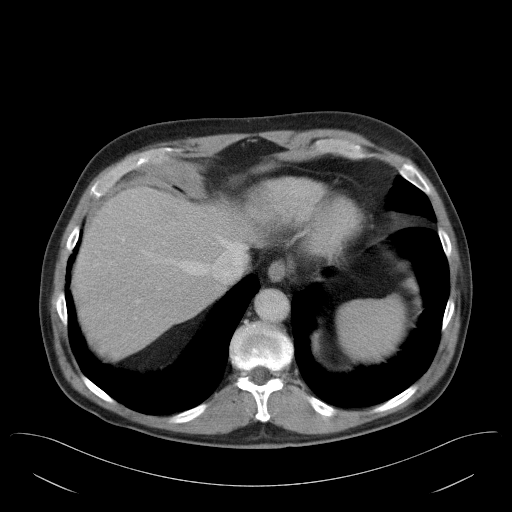 CT image, Liver
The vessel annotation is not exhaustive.
Hepatic vessel — 217,236,242,253; 159,259,215,276.